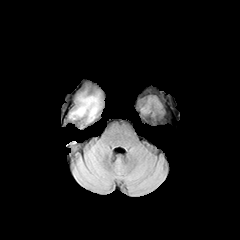
FLAIR MRI.
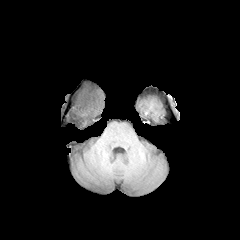
T1-weighted MRI.
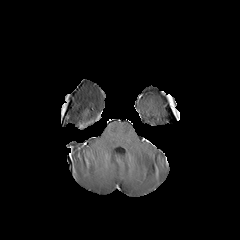
Post-contrast T1-weighted magnetic resonance.
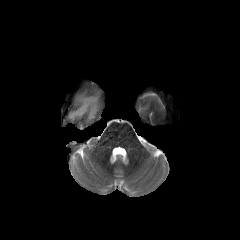
T2-weighted MRI of the same slice.
240x240
The edema lies within region(69, 93, 100, 124).